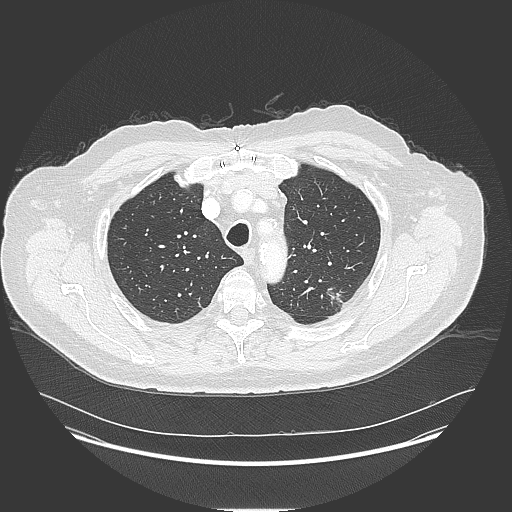

Chest. CT slice. Image size 512x512. The lung tumor is at rect(326, 287, 343, 305).